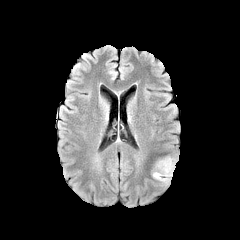
FLAIR MR image.
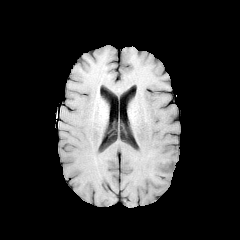
T1-weighted MRI of the same slice.
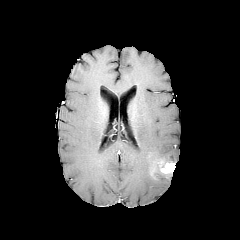
Post-contrast T1-weighted MRI.
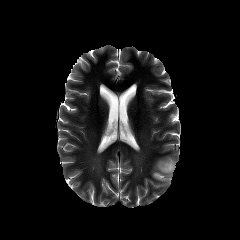
T2-weighted MR of the same slice.
The edema is at (152,156,176,184). The enhancing tumor appears at (160,162,175,173).